Slice 93 of 155, Head
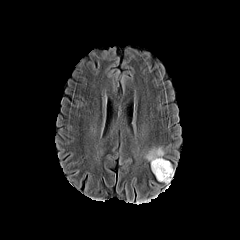
FLAIR MR.
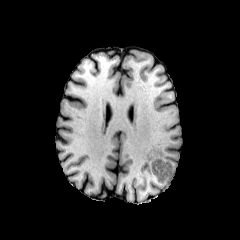
T1-weighted MR image.
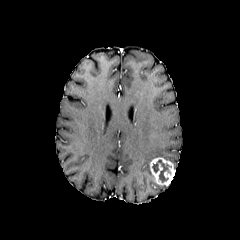
Post-contrast T1-weighted MR image.
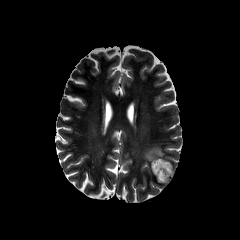
T2-weighted magnetic resonance.
edema:
  - bbox(143, 146, 164, 162)
non-enhancing_tumor_core:
  - bbox(152, 159, 171, 182)
enhancing_tumor:
  - bbox(150, 157, 175, 185)